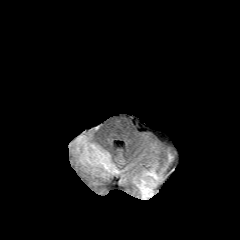
FLAIR magnetic resonance.
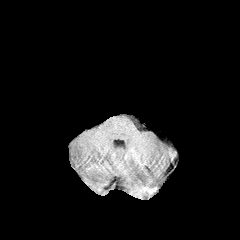
T1-weighted magnetic resonance.
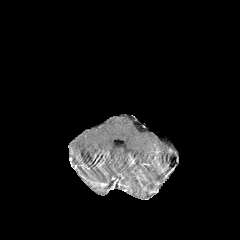
Post-contrast T1-weighted MR.
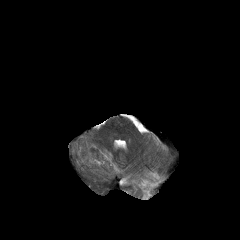
Same slice, T2-weighted MR.
Brain | Image size 240x240
Edema: bounding box bbox=[139, 166, 163, 198].